Slice 357 of 845. Image size 512x512. CT scan slice. Liver.

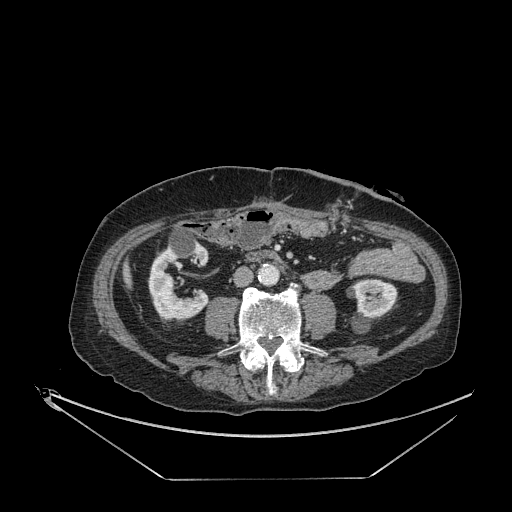 3 kidney regions are bounded by x1=352, y1=279, x2=396, y2=317; x1=149, y1=247, x2=207, y2=318; x1=193, y1=243, x2=207, y2=264. The liver lies within x1=126, y1=271, x2=129, y2=286.